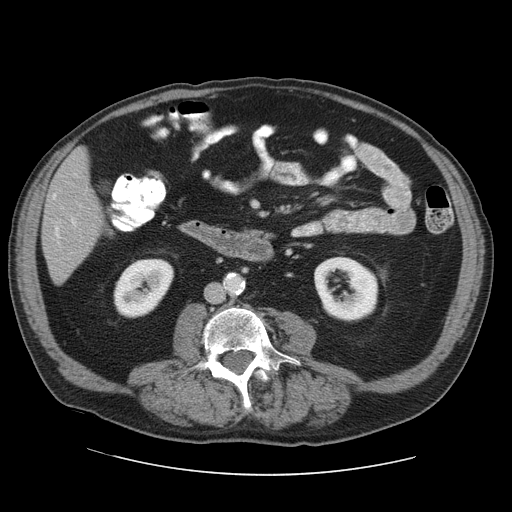
Abdomen. CT. 512x512 px.
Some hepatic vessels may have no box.
<segmentation>
  <hepatic_vessel>left=55, top=228, right=58, bottom=236</hepatic_vessel>
</segmentation>